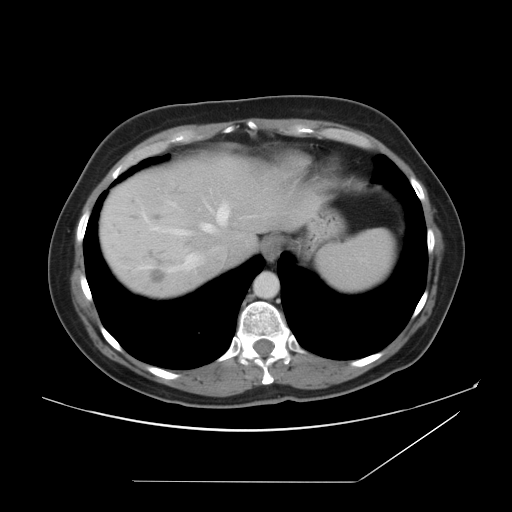

Image size 512x512, CT
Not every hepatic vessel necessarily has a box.
Segmented structures:
• hepatic vessel: bbox(166, 229, 190, 234); bbox(201, 223, 213, 231); bbox(141, 209, 157, 230); bbox(205, 202, 213, 211); bbox(168, 254, 200, 272); bbox(173, 203, 174, 204); bbox(215, 204, 228, 224)
• liver tumor: bbox(147, 270, 168, 283)